Field of view 240x240 mm, Image size 240x240
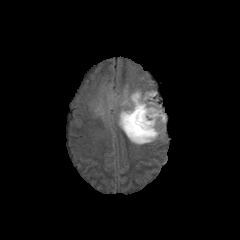
FLAIR MRI.
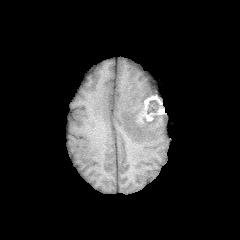
Same slice, T1-weighted MR image.
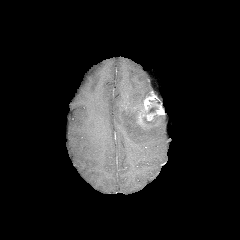
Same slice, post-contrast T1-weighted MRI.
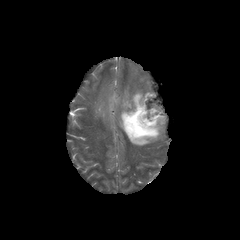
T2-weighted MRI of the same slice.
Segmented structures:
• non-enhancing tumor core: 126:100:159:134, 144:97:158:116
• enhancing tumor: 146:102:162:120, 137:91:155:125
• edema: 109:90:118:106, 117:90:165:145